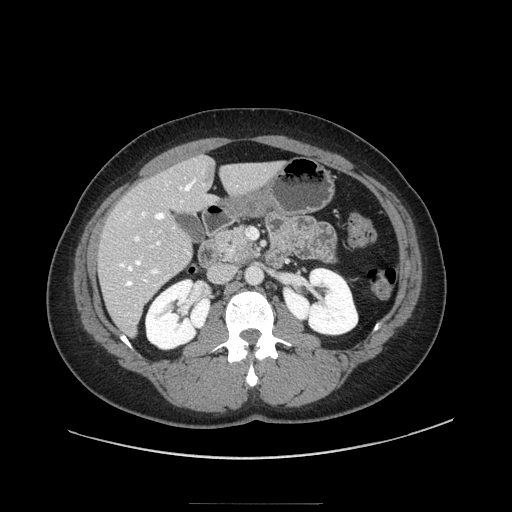
512x512 px. CT image.

{"pancreatic_tumor": ["[226,237,256,261]"], "pancreas": ["[215,224,260,265]"]}